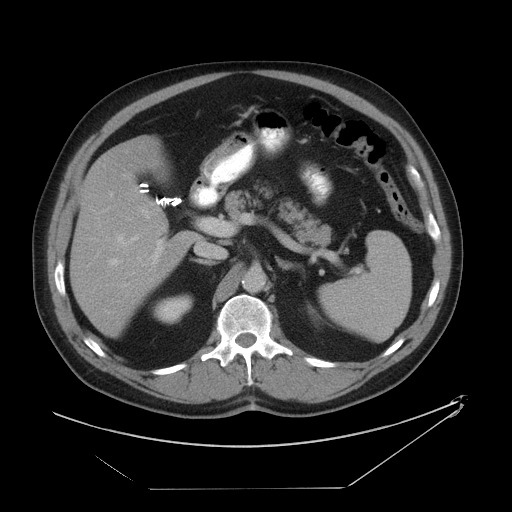

Abdomen. Computed tomography.

{"spleen": ["[321,231,411,340]"]}